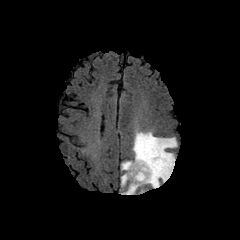
FLAIR MRI.
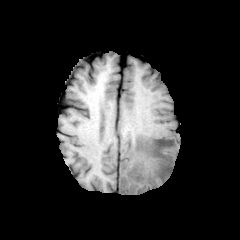
Same slice, T1-weighted MRI.
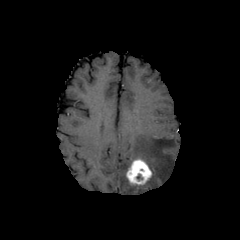
Same slice, post-contrast T1-weighted magnetic resonance.
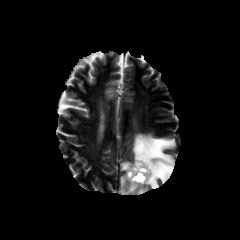
Same slice, T2-weighted magnetic resonance.
240x240 | Head
2 edema regions are located at l=120, t=132, r=176, b=194; l=121, t=160, r=131, b=170. The enhancing tumor lies within l=125, t=157, r=152, b=188.